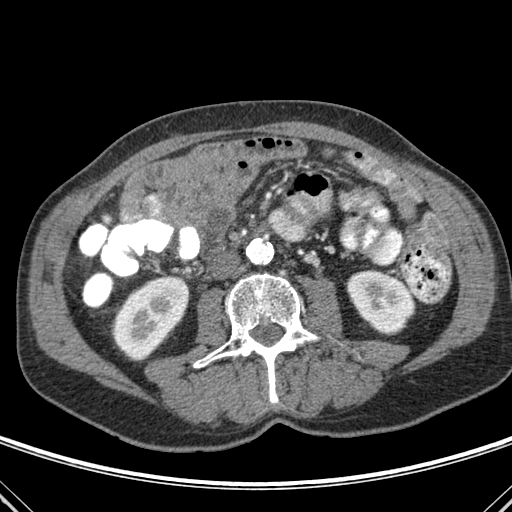

CT image; Abdomen; 512x512 px
2 kidney regions are located at <bbox>114, 277, 187, 358</bbox>, <bbox>348, 271, 412, 332</bbox>. The bone lies within <bbox>193, 273, 318, 403</bbox>.